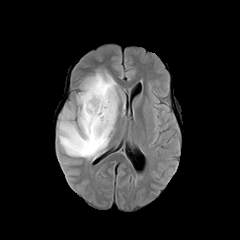
FLAIR MR.
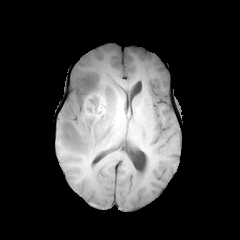
T1-weighted MRI.
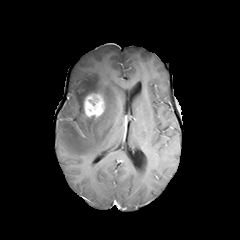
Post-contrast T1-weighted MRI.
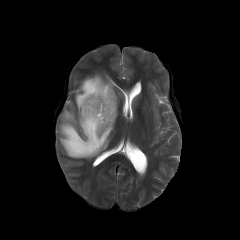
T2-weighted MRI.
Image size 240x240; Head
The edema appears at box(56, 72, 122, 161). The non-enhancing tumor core is bounded by box(88, 93, 98, 105). The enhancing tumor is at box(85, 95, 104, 116).